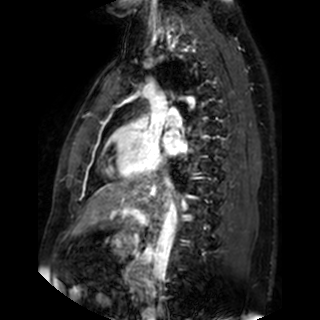
Heart, MR image

- left atrium: (163,129,187,155)